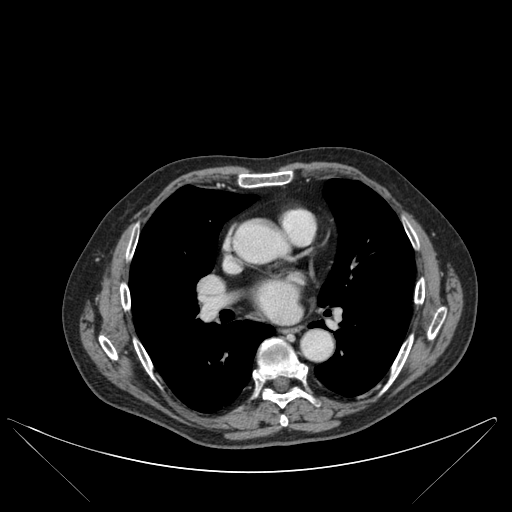 512x512 px, CT slice, Chest
Bone — l=415, t=278, r=424, b=303; l=407, t=225, r=418, b=246; l=120, t=283, r=130, b=309; l=428, t=307, r=445, b=338; l=238, t=171, r=292, b=187; l=99, t=336, r=117, b=359; l=263, t=387, r=313, b=407; l=253, t=339, r=307, b=390; l=133, t=339, r=153, b=377; l=280, t=415, r=287, b=425; l=126, t=233, r=137, b=258; l=383, t=335, r=412, b=391.
Lung — l=314, t=179, r=415, b=396; l=129, t=185, r=274, b=412; l=309, t=320, r=325, b=327.